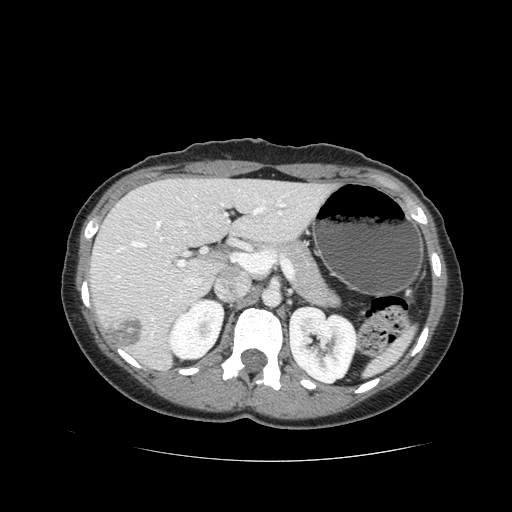
CT image | Abdomen

Pancreas = <bbox>279, 239, 330, 299</bbox>.
Pancreatic tumor = <bbox>305, 290, 339, 305</bbox>.